FLAIR MRI.
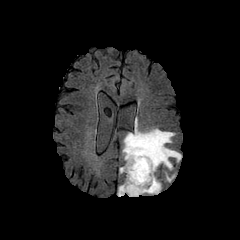
T1-weighted MRI.
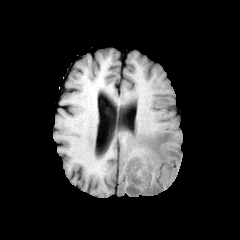
Post-contrast T1-weighted MRI.
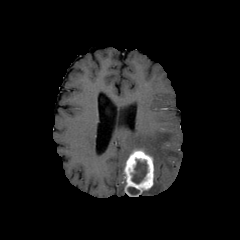
T2-weighted magnetic resonance.
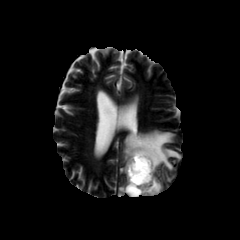
Brain
Enhancing tumor: bounding box (123,148,154,196).
Edema: bounding box (143,176,162,194), (118,182,125,196), (122,117,181,172), (164,171,174,182).
Non-enhancing tumor core: bounding box (132,161,147,183).